Image size 240x240; Image width 240 mm; Head
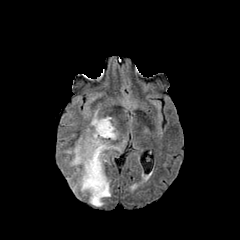
FLAIR MRI.
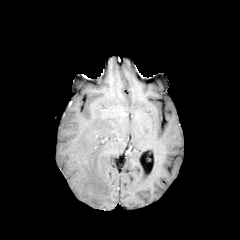
T1-weighted magnetic resonance.
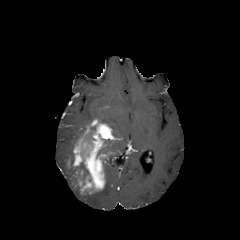
Post-contrast T1-weighted MR image.
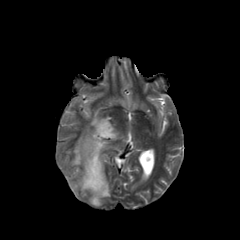
T2-weighted magnetic resonance of the same slice.
4 edema regions are bounded by region(88, 173, 110, 206); region(107, 139, 126, 151); region(66, 175, 79, 196); region(91, 109, 118, 137). The non-enhancing tumor core is bounded by region(75, 162, 89, 185). The enhancing tumor is at region(73, 119, 119, 194).